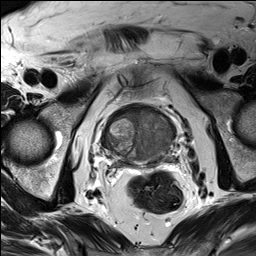
T2-weighted MR image.
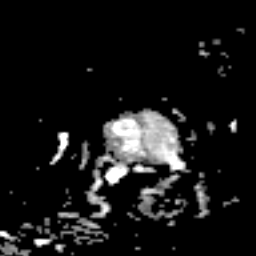
ADC magnetic resonance.
prostate:
  - [x1=106, y1=111, x2=174, y2=166]